Slice 71/121, Image size 512x512, CT scan slice
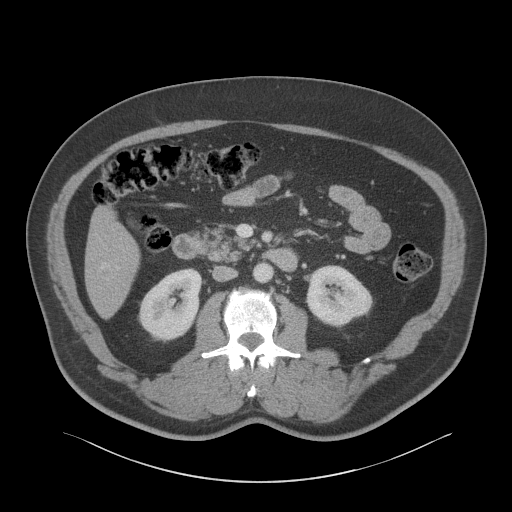 Liver — (85,209,138,314).
Kidney — (308,266,370,325), (140,270,199,339).